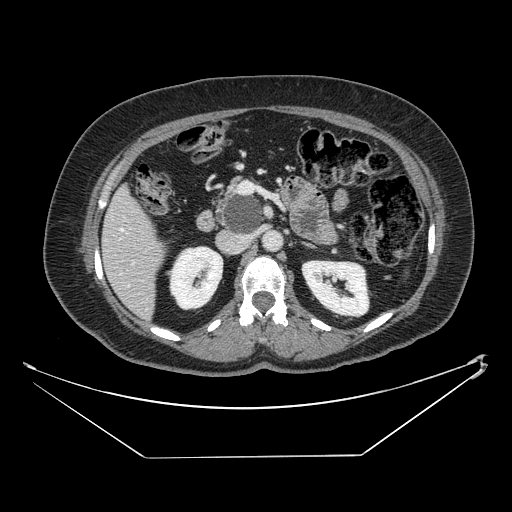
Computed tomography
- pancreatic tumor: 224,197,261,233
- pancreas: 214,175,264,236